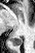

Magnetic resonance | 35x53 px

posterior_hippocampus:
  - [12, 37, 23, 45]